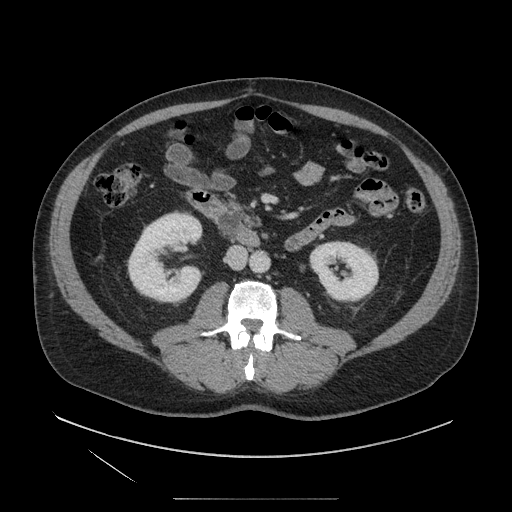

Computed tomography | Image size 512x512
The pancreatic tumor appears at left=218, top=213, right=240, bottom=237. The pancreas is bounded by left=208, top=203, right=244, bottom=243.